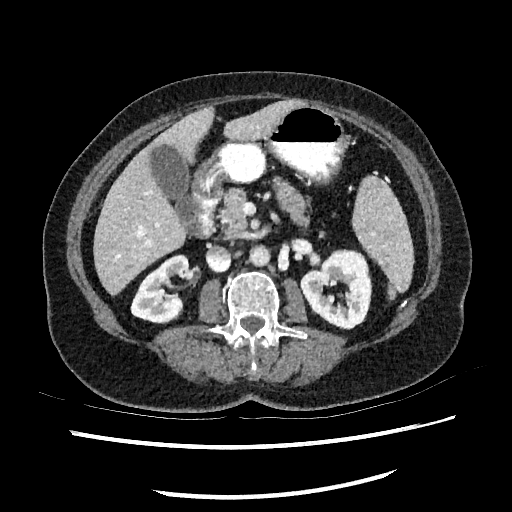
CT scan slice
Annotated regions:
• kidney: (131,256,188,321), (301,252,370,327)
• liver: (223,99,298,140), (95,107,214,293)